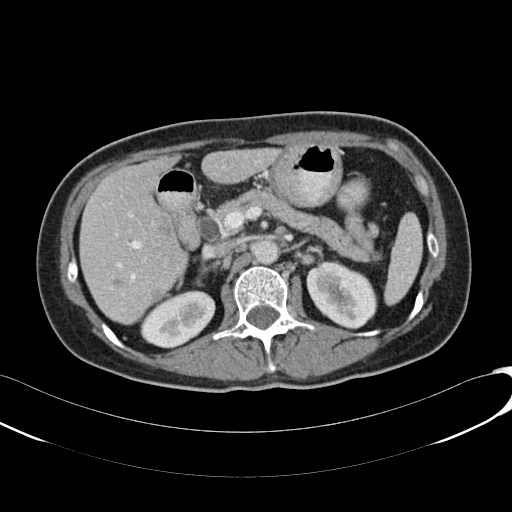
CT slice.
2 liver regions are bounded by <box>80,157,186,323</box>, <box>201,149,281,183</box>. 2 kidney regions are located at <box>307,263,374,327</box>, <box>142,292,214,346</box>. The hepatic lesion is located at <box>159,225,171,237</box>.